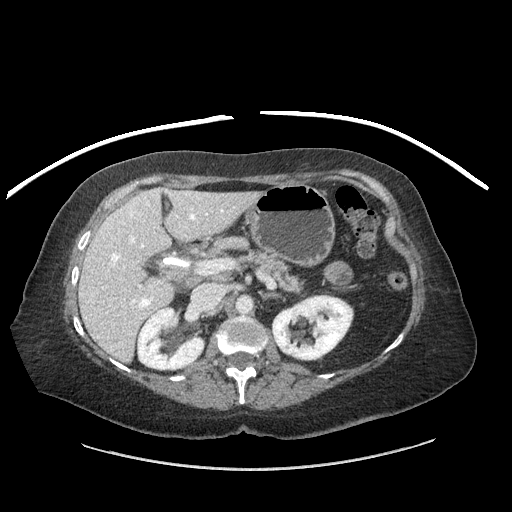

CT
pancreas: 252,253,301,292